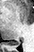
Magnetic resonance | Hippocampus | 34x52 px

Posterior hippocampus: (left=9, top=41, right=17, bottom=44).